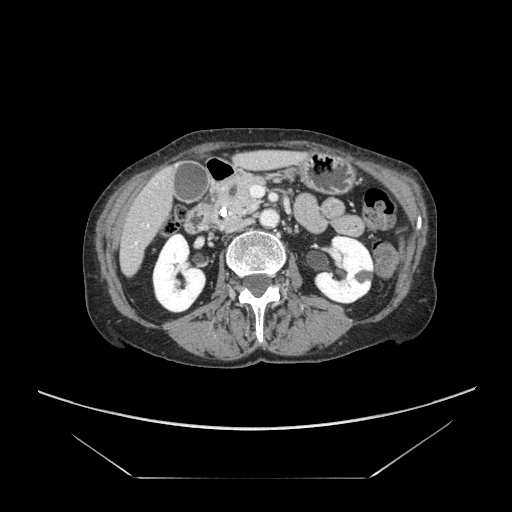
512x512. Computed tomography. The pancreas lies within region(212, 173, 271, 230).